Field of view 365x365 mm. CT image.

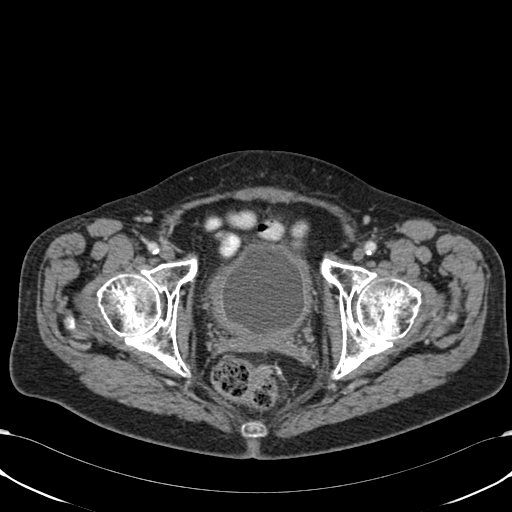

Annotated regions:
• urinary bladder: (223, 249, 303, 334)